240x240
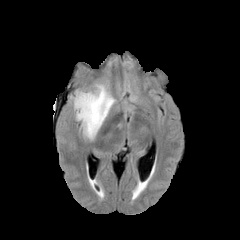
FLAIR MR image.
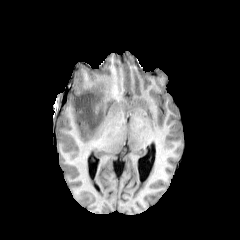
Same slice, T1-weighted MR.
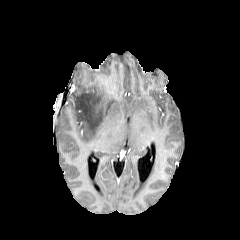
Same slice, post-contrast T1-weighted MR.
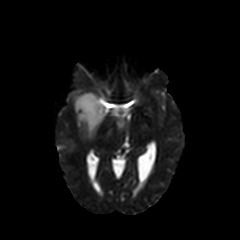
T2-weighted MR image.
Edema — bbox(70, 82, 132, 139).
Non-enhancing tumor core — bbox(75, 93, 100, 127).